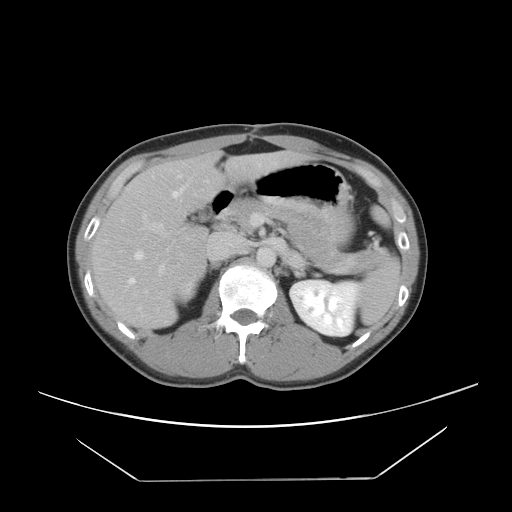
CT image. Abdomen.
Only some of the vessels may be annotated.
13 hepatic vessel regions are located at left=187, top=283, right=191, bottom=289; left=159, top=264, right=164, bottom=272; left=143, top=212, right=146, bottom=222; left=266, top=155, right=275, bottom=165; left=141, top=228, right=143, bottom=229; left=145, top=291, right=146, bottom=293; left=172, top=180, right=188, bottom=197; left=122, top=220, right=123, bottom=221; left=134, top=250, right=143, bottom=259; left=152, top=223, right=163, bottom=232; left=128, top=278, right=135, bottom=284; left=205, top=180, right=208, bottom=182; left=178, top=175, right=181, bottom=177.